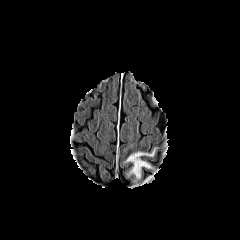
FLAIR MR.
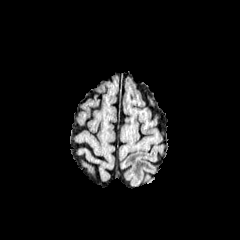
T1-weighted MRI.
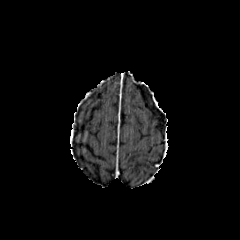
Post-contrast T1-weighted MR of the same slice.
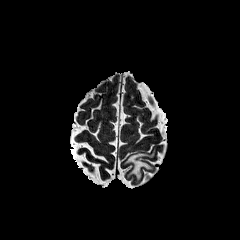
T2-weighted magnetic resonance of the same slice.
Image size 240x240. Brain.
edema:
  - box(125, 147, 156, 181)